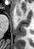
MR. Hippocampus.

The anterior hippocampus lies within <bbox>15, 7, 22, 16</bbox>.